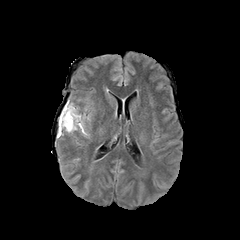
FLAIR MR image.
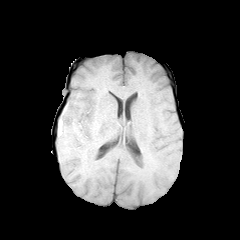
T1-weighted magnetic resonance.
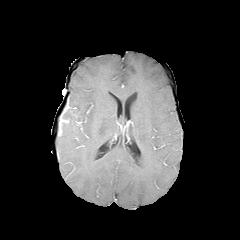
Post-contrast T1-weighted MR.
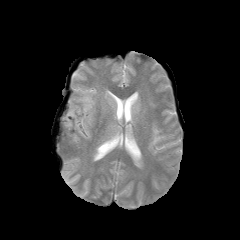
T2-weighted MRI.
240x240 px, Brain
Edema = box=[58, 99, 92, 138].